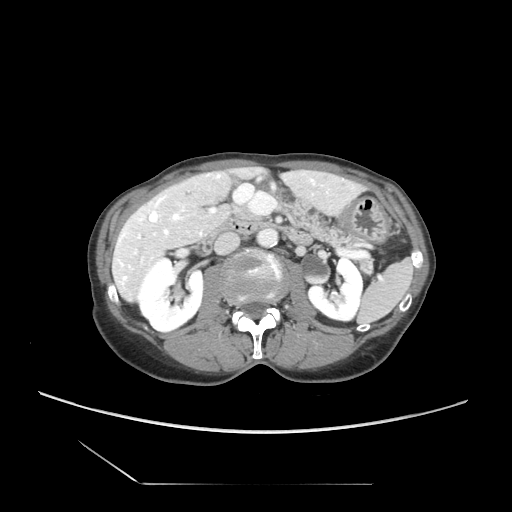 CT; 512x512 px

Pancreas — bbox(360, 256, 371, 273); bbox(276, 188, 358, 253).